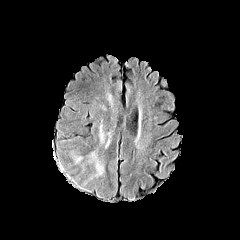
FLAIR MR image.
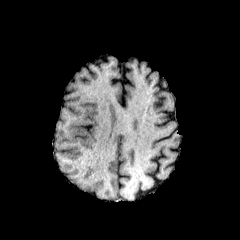
T1-weighted MR.
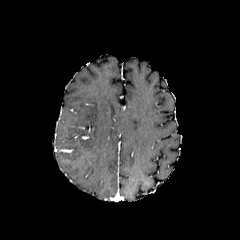
Post-contrast T1-weighted MR image of the same slice.
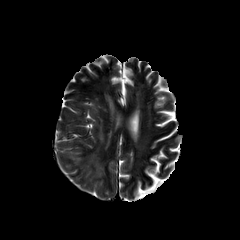
T2-weighted MRI of the same slice.
Head
{
  "edema": [
    "93 159 103 174",
    "99 123 103 140"
  ]
}